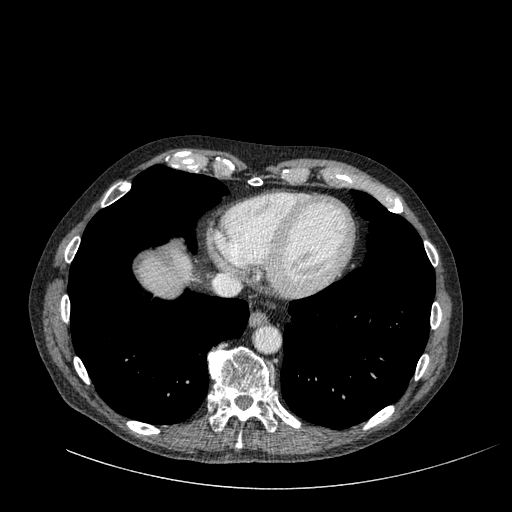 CT image
liver: 139:249:191:298